Abdomen. CT slice. 512x512 px.

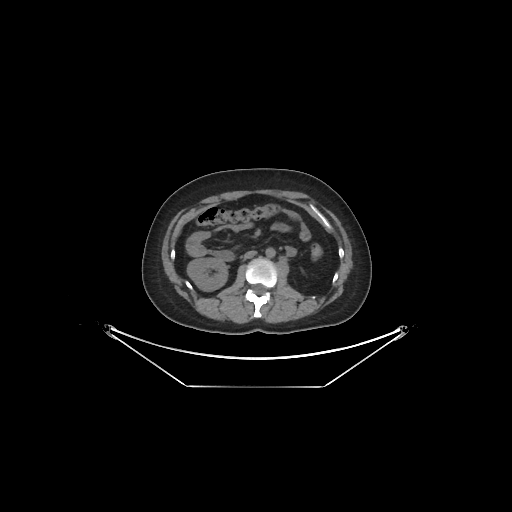
<segmentation>
  <kidney>{"x1": 187, "y1": 258, "x2": 227, "y2": 290}</kidney>
</segmentation>